Brain.
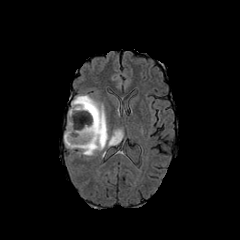
FLAIR MRI.
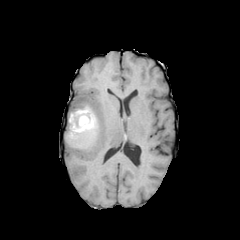
T1-weighted MR image.
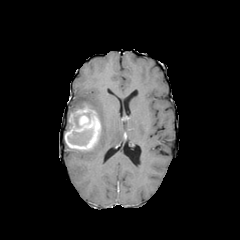
Post-contrast T1-weighted MRI of the same slice.
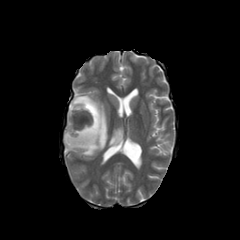
T2-weighted magnetic resonance.
<segmentation>
  <edema><bbox>69, 94, 108, 156</bbox>, <bbox>108, 128, 123, 146</bbox></edema>
  <enhancing_tumor><bbox>79, 117, 87, 124</bbox>, <bbox>64, 109, 100, 151</bbox></enhancing_tumor>
  <non-enhancing_tumor_core><bbox>68, 129, 92, 143</bbox>, <bbox>72, 103, 95, 127</bbox></non-enhancing_tumor_core>
</segmentation>